Abdomen. Computed tomography.

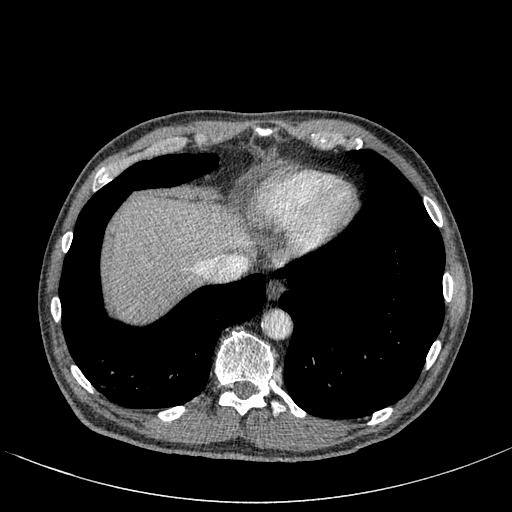 The liver is located at [103,195,254,320].